Brain, Slice 49 of 155, Field of view 240x240 mm
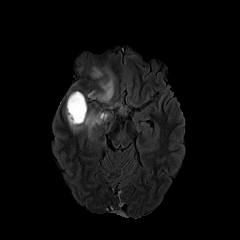
FLAIR magnetic resonance.
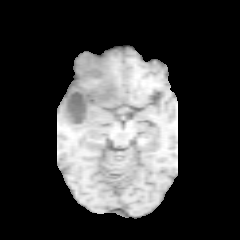
Same slice, T1-weighted MR image.
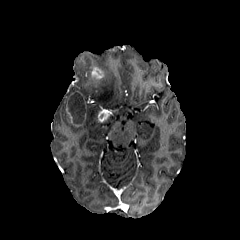
Same slice, post-contrast T1-weighted magnetic resonance.
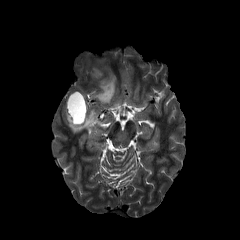
T2-weighted MRI of the same slice.
Annotated regions:
* non-enhancing tumor core: l=68, t=92, r=85, b=123
* enhancing tumor: l=65, t=104, r=77, b=121; l=97, t=110, r=109, b=122; l=93, t=67, r=101, b=77
* edema: l=89, t=71, r=120, b=108; l=68, t=109, r=101, b=140